CT | Field of view 470x470 mm | Slice 55 of 107 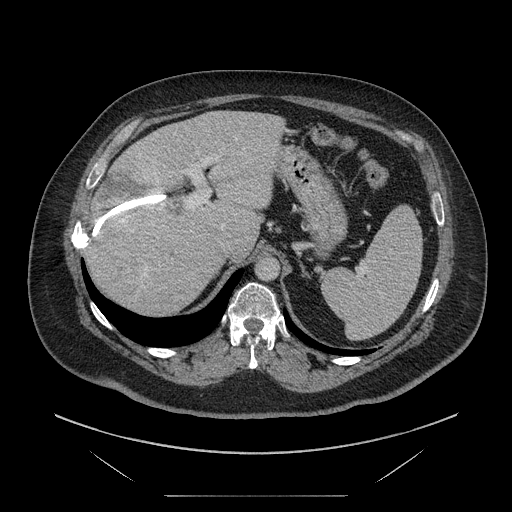

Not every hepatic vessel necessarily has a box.
<segmentation>
  <liver_tumor>{"x1": 98, "y1": 175, "x2": 179, "y2": 217}</liver_tumor>
  <hepatic_vessel>{"x1": 181, "y1": 149, "x2": 222, "y2": 213}, {"x1": 218, "y1": 165, "x2": 220, "y2": 168}</hepatic_vessel>
</segmentation>